CT
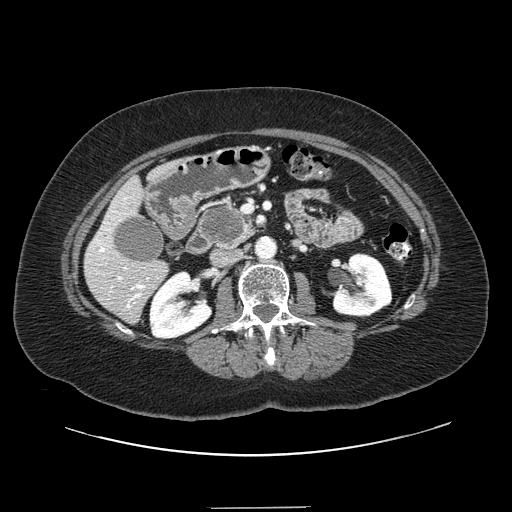
The pancreas is located at box=[197, 205, 255, 249]. The pancreatic tumor appears at box=[202, 207, 245, 245].